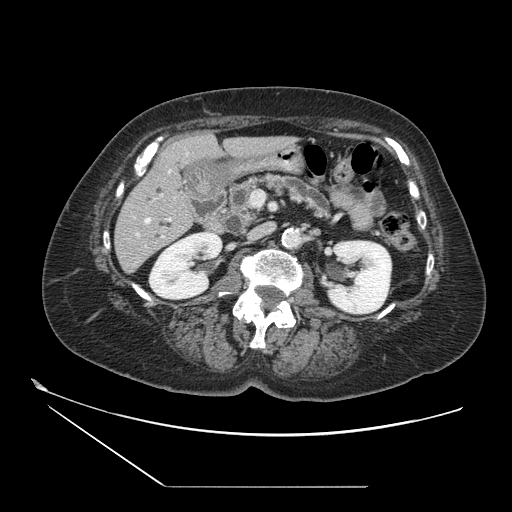

CT scan slice

Annotated regions:
• pancreatic tumor: (x1=241, y1=214, x2=253, y2=224)
• pancreas: (x1=230, y1=175, x2=328, y2=216)